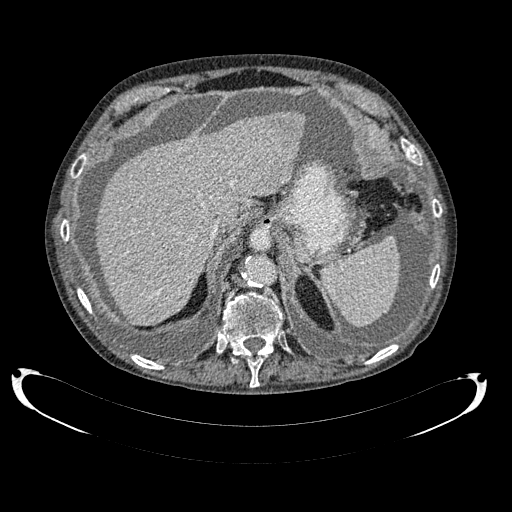

CT slice
Liver: bounding box left=96, top=112, right=305, bottom=324.
Hepatic lesion: bounding box left=146, top=303, right=158, bottom=317; left=274, top=116, right=301, bottom=147; left=168, top=258, right=181, bottom=266; left=129, top=261, right=139, bottom=273.